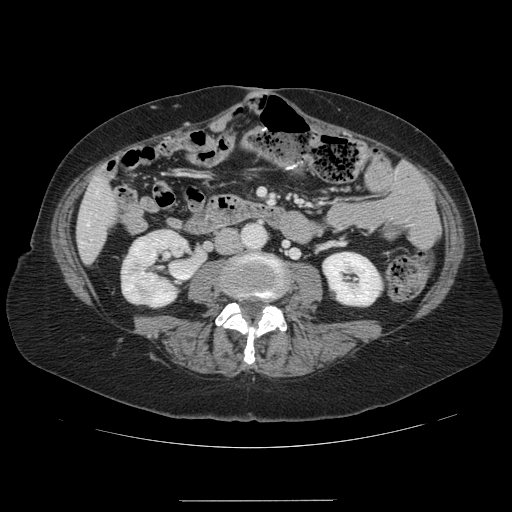
512x512 px. CT scan slice. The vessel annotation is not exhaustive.
The hepatic vessel is bounded by bbox(86, 223, 88, 224).